CT image. Abdomen.
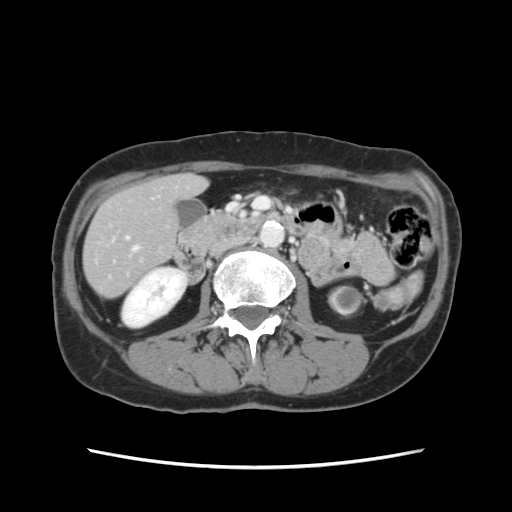
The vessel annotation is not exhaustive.
2 hepatic vessel regions are bounded by <bbox>133, 247, 137, 250</bbox>, <bbox>126, 236, 128, 238</bbox>.